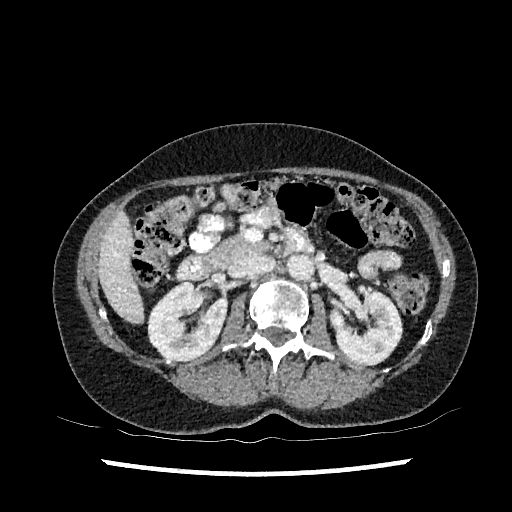

CT. The liver is at <bbox>99, 211, 143, 323</bbox>. 2 kidney regions are bounded by <bbox>148, 282, 226, 360</bbox>, <bbox>331, 292, 401, 364</bbox>.